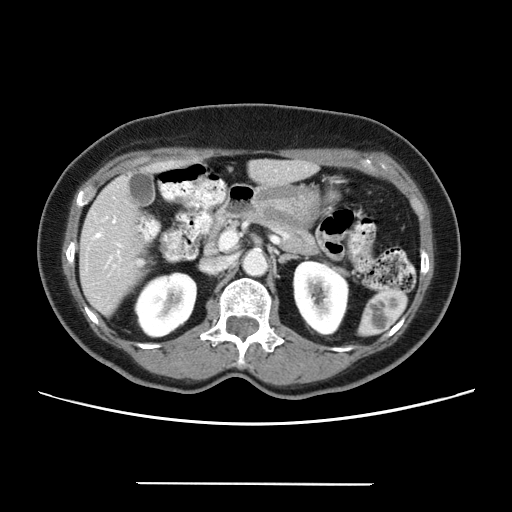 CT image

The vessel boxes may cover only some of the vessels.
Hepatic vessel: bounding box <bbox>96, 234, 99, 236</bbox>.